Computed tomography, Slice 85/112, Image size 512x512
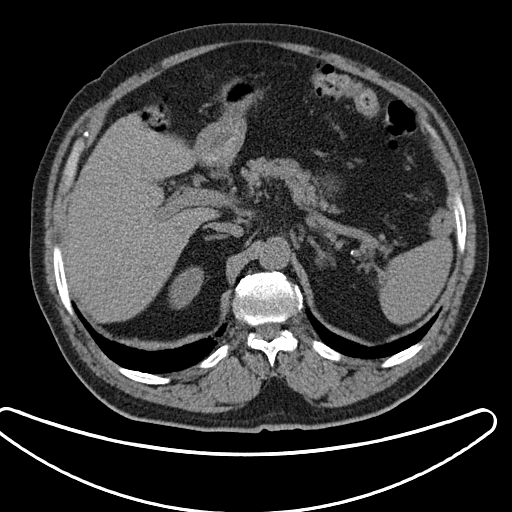 Spleen — 379:241:451:323.